CT; Image size 512x512; Abdomen
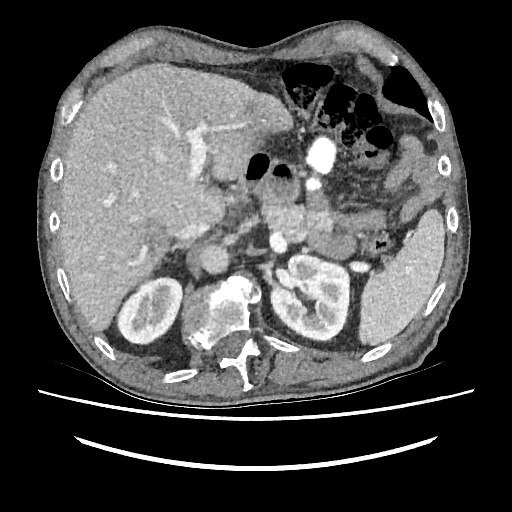

2 kidney regions appear at box(271, 255, 348, 339); box(118, 278, 181, 343). The liver appears at box(60, 65, 293, 330). 3 focal liver lesion regions are bounded by box(244, 105, 254, 114); box(246, 119, 274, 147); box(139, 219, 165, 255).